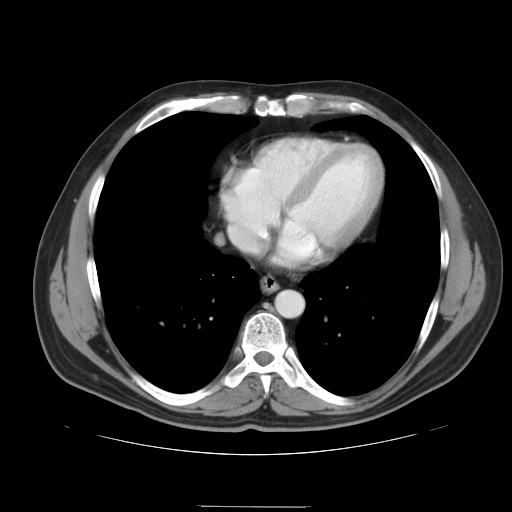
Abdomen. CT slice.
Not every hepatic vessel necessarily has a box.
Hepatic vessel at (x1=230, y1=221, x2=254, y2=248).